CT scan slice; 512x512 px; Slice index 96

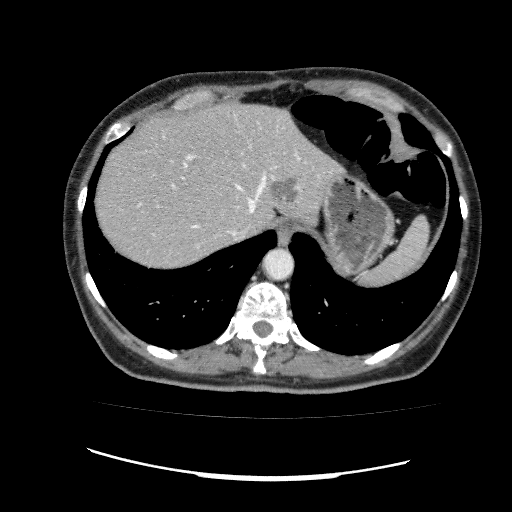
Annotated regions:
- focal liver lesion: (269, 178, 297, 205)
- liver: (95, 101, 344, 269)